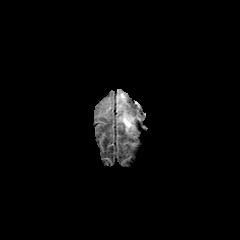
FLAIR MR image.
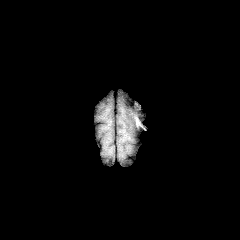
T1-weighted MRI.
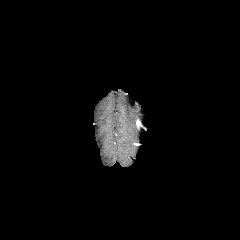
Post-contrast T1-weighted MRI of the same slice.
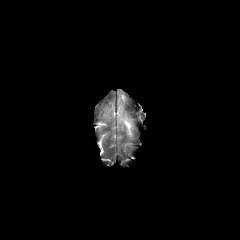
T2-weighted MR.
edema: 119 110 135 130